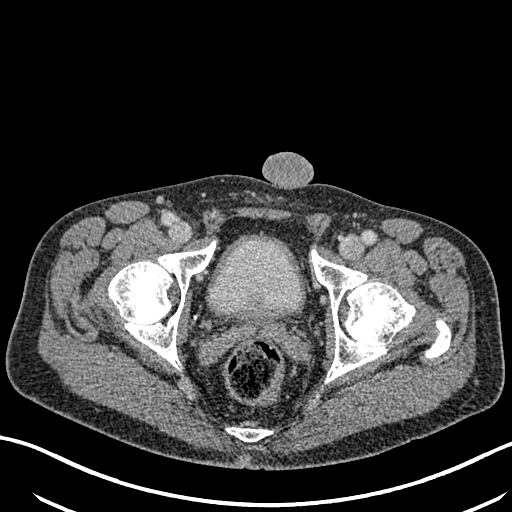

Computed tomography, Pelvis
Urinary bladder — [209, 236, 302, 318].